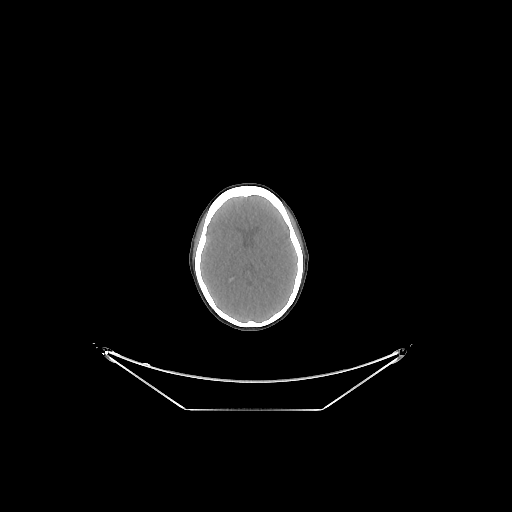
CT | Image size 512x512 | Head

Brain — bbox=[200, 195, 297, 322].